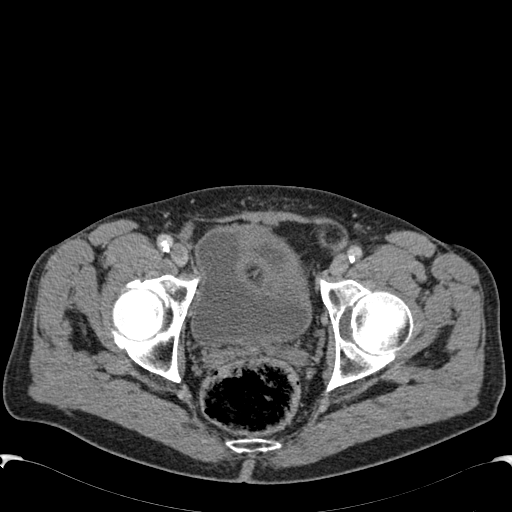

Lower abdomen; CT scan slice
• urinary bladder: l=191, t=226, r=311, b=348